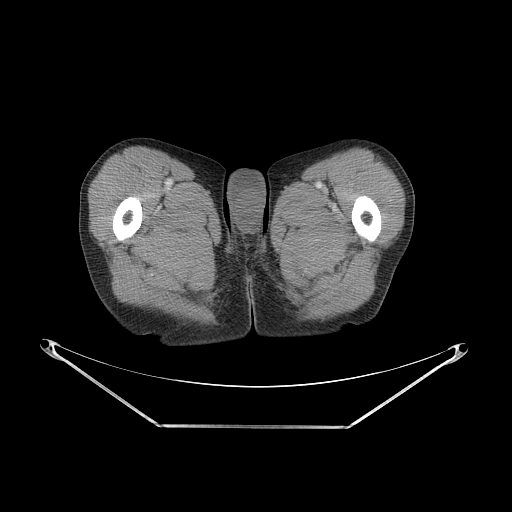
Computed tomography. Bone — (113, 197, 141, 240), (352, 196, 380, 241).